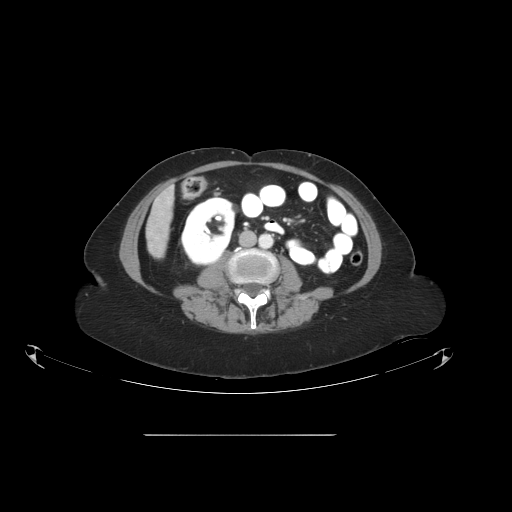

CT slice
The colon tumor is bounded by x1=180, y1=176, x2=207, y2=199.